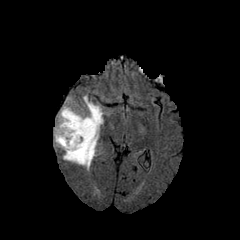
FLAIR MR.
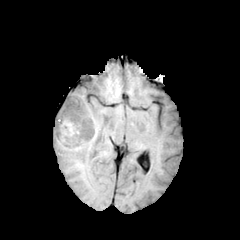
T1-weighted magnetic resonance.
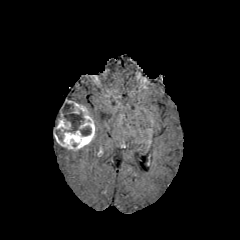
Post-contrast T1-weighted MR image of the same slice.
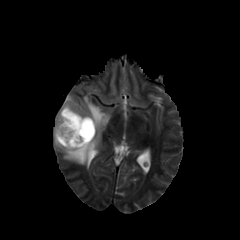
T2-weighted magnetic resonance.
Image size 240x240 | Head
Enhancing tumor: (left=53, top=98, right=94, bottom=150).
Non-enhancing tumor core: (left=55, top=129, right=64, bottom=141), (left=62, top=103, right=91, bottom=136).
Edema: (left=53, top=95, right=111, bottom=172).